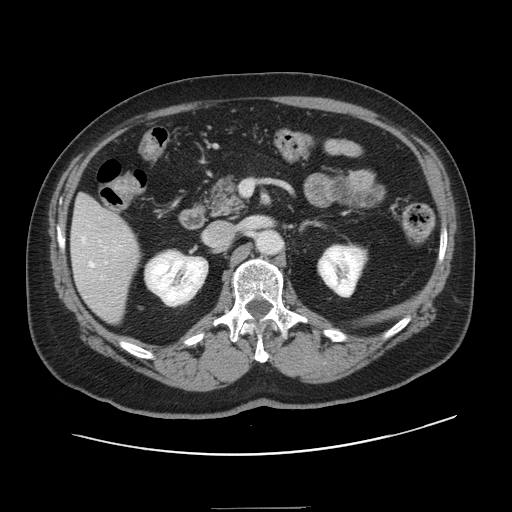

CT image, 512x512

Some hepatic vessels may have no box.
Hepatic vessel at 90 262 93 265, 82 237 85 241.